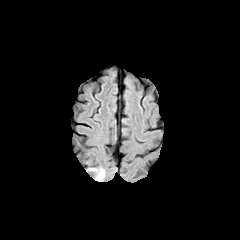
FLAIR magnetic resonance.
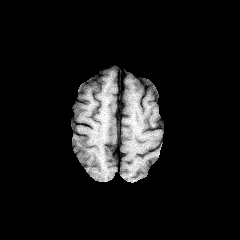
Same slice, T1-weighted magnetic resonance.
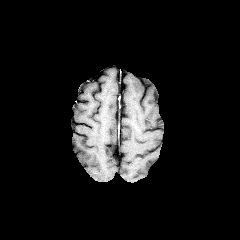
Post-contrast T1-weighted MRI of the same slice.
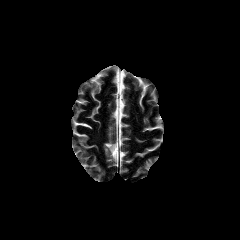
T2-weighted MRI of the same slice.
Edema: bounding box (88,166,105,179).